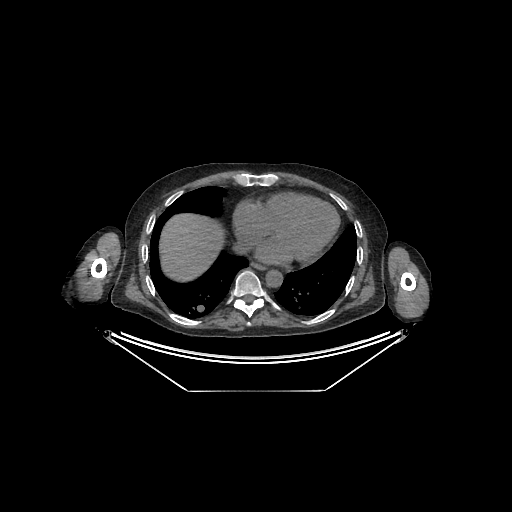

512x512. CT slice. Abdomen. Liver: bounding box <box>159,213,223,281</box>.